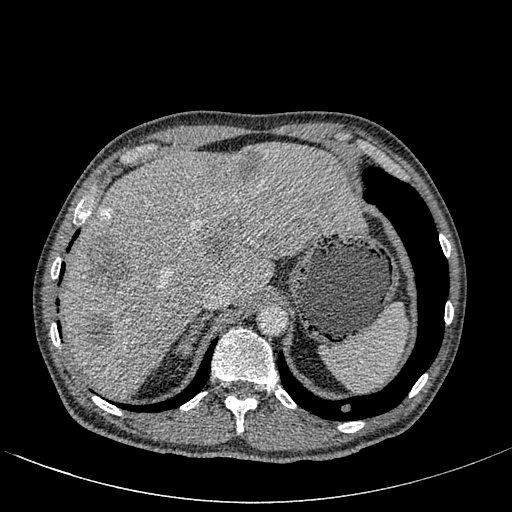
CT scan slice
Focal liver lesion = 320 193 330 202, 205 219 244 264, 205 150 262 188, 84 315 113 346, 86 231 132 288.
Liver = 62 142 364 397.